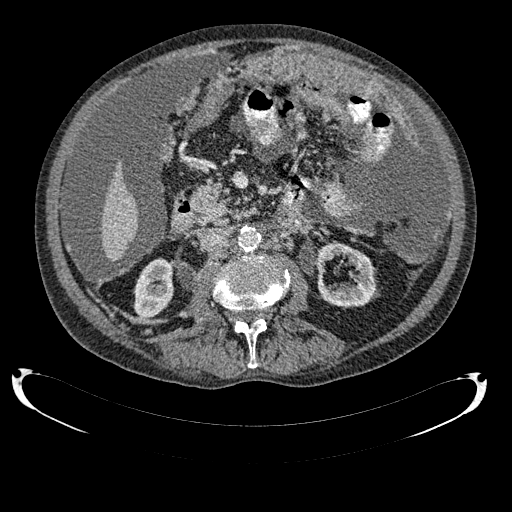 CT slice | 512x512
liver:
  - <bbox>101, 161, 137, 261</bbox>
kidney:
  - <bbox>315, 243, 375, 306</bbox>
  - <bbox>134, 259, 173, 319</bbox>